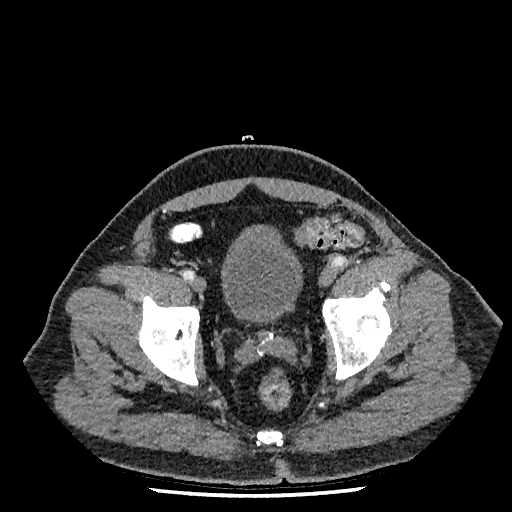

CT image

{"urinary_bladder": ["box(220, 224, 303, 324)"]}